Magnetic resonance; Medial temporal lobe; 38x48 px; Field of view 38x48 mm

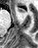

Anterior hippocampus: l=17, t=7, r=26, b=11.